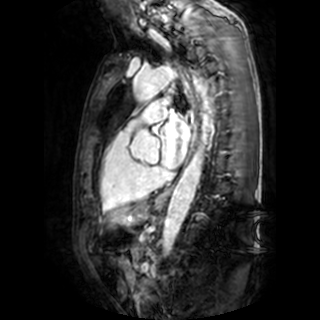

320x320 px, Magnetic resonance
<segmentation>
  <left_atrium>x1=161 y1=114 x2=189 y2=168</left_atrium>
</segmentation>